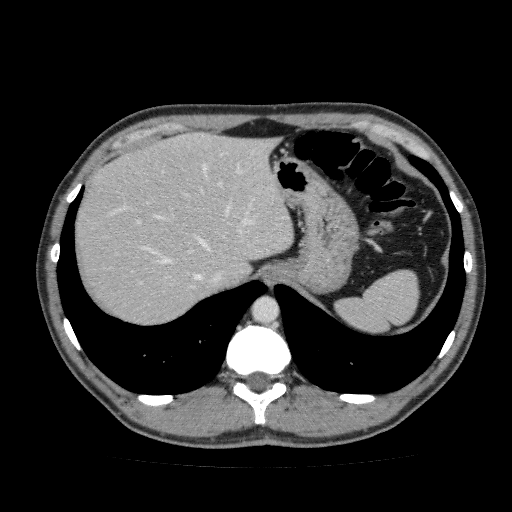 Computed tomography.
{
  "liver": [
    "74 133 292 325"
  ]
}